FLAIR MRI.
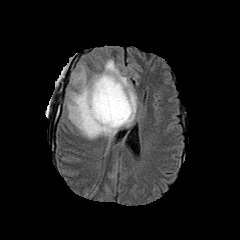
T1-weighted MR image.
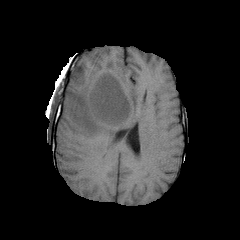
Post-contrast T1-weighted magnetic resonance.
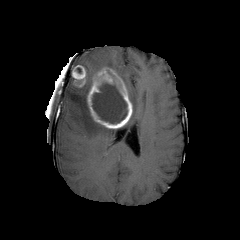
T2-weighted MR image.
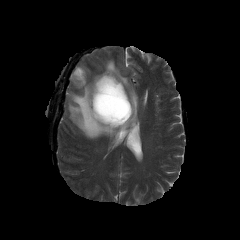
Brain.
2 edema regions are located at 104 59 138 127, 65 73 119 142. The non-enhancing tumor core appears at 92 83 127 123. 2 enhancing tumor regions are bounded by 87 68 132 128, 71 65 87 87.